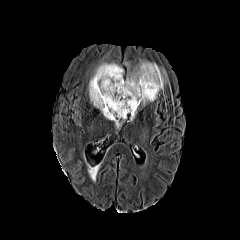
FLAIR MR image.
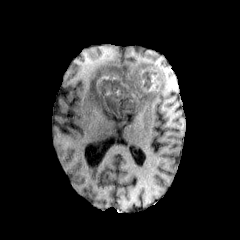
T1-weighted MRI.
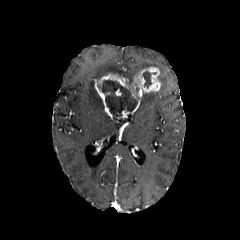
Post-contrast T1-weighted magnetic resonance of the same slice.
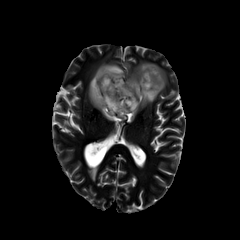
Same slice, T2-weighted MR image.
Head. 240x240 px.
Findings:
* non-enhancing tumor core: left=142, top=71, right=151, bottom=87; left=98, top=79, right=137, bottom=121
* edema: left=125, top=60, right=169, bottom=97; left=132, top=92, right=160, bottom=121; left=87, top=60, right=124, bottom=120
* enhancing tumor: left=117, top=106, right=137, bottom=119; left=94, top=66, right=160, bottom=118